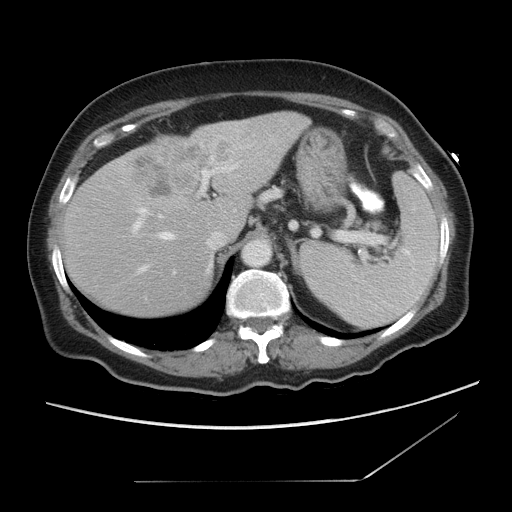 CT slice
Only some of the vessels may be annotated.
Liver tumor: 134, 137, 206, 197.
Hepatic vessel: 208, 166, 210, 168; 208, 241, 210, 244; 210, 155, 213, 163; 159, 232, 174, 239; 212, 233, 220, 235; 140, 266, 146, 272; 133, 209, 146, 231; 201, 164, 236, 192.